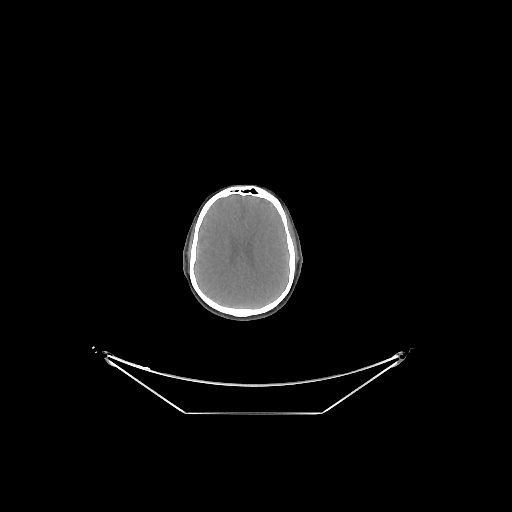

CT slice. Head.
Segmented structures:
- brain: left=194, top=194, right=289, bottom=308